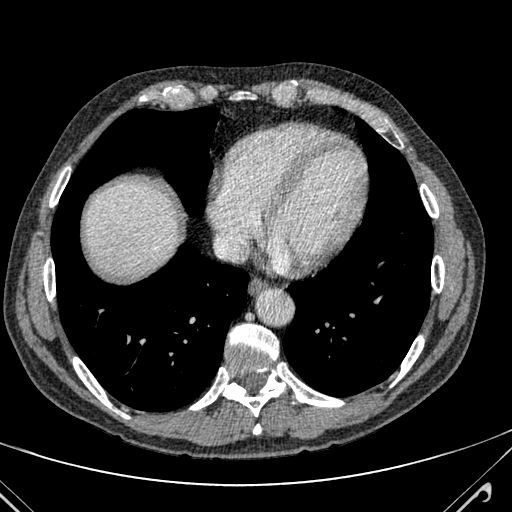
CT scan slice; 512x512 px
Liver at region(88, 186, 174, 274).